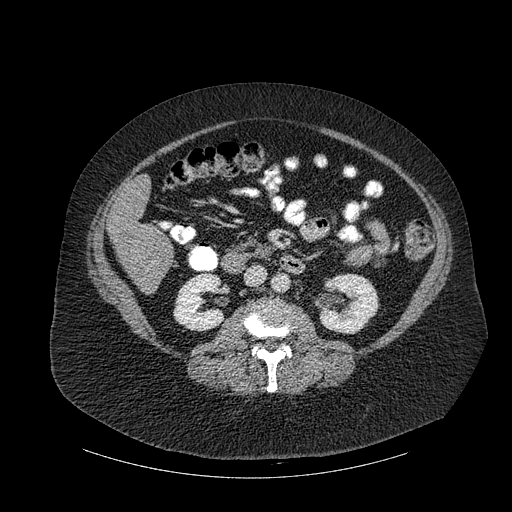 CT slice. 2 bone regions are bounded by (252, 345, 291, 391), (244, 302, 296, 337). The liver is at (108, 174, 174, 292). 2 kidney regions appear at (174, 274, 223, 330), (320, 274, 377, 333).